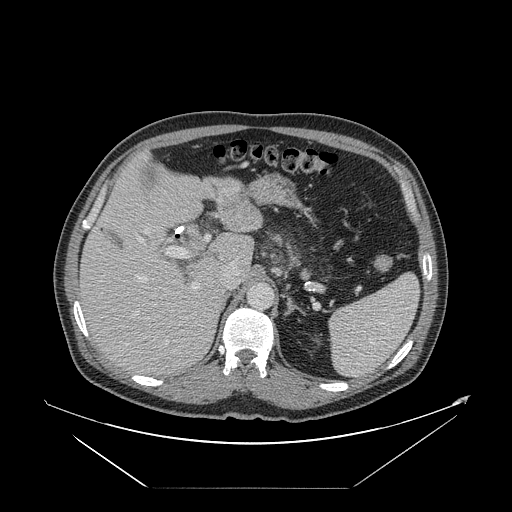 CT; Liver
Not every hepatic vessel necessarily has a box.
Hepatic vessel — [x1=175, y1=227, x2=183, y2=235], [x1=144, y1=230, x2=148, y2=233], [x1=220, y1=257, x2=222, y2=260], [x1=166, y1=341, x2=167, y2=342], [x1=221, y1=253, x2=243, y2=289], [x1=166, y1=238, x2=188, y2=258], [x1=200, y1=196, x2=203, y2=198], [x1=138, y1=238, x2=145, y2=244], [x1=133, y1=311, x2=137, y2=315], [x1=192, y1=283, x2=198, y2=288], [x1=215, y1=291, x2=219, y2=291], [x1=205, y1=235, x2=209, y2=241], [x1=215, y1=215, x2=217, y2=216], [x1=136, y1=275, x2=146, y2=282].